CT slice 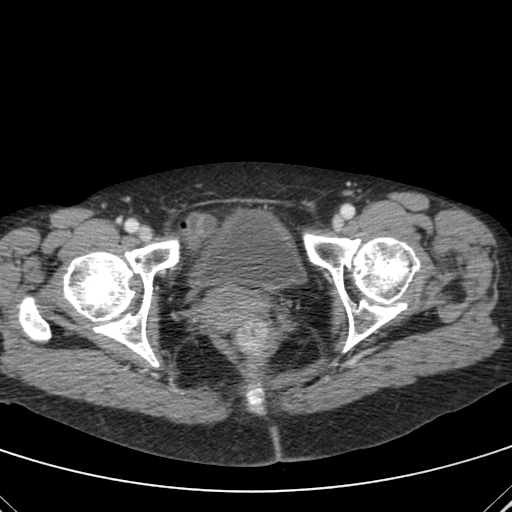
The urinary bladder lies within [187, 209, 305, 291].